Field of view 240 mm wide, 1.00 mm slice spacing; Slice 79 of 155
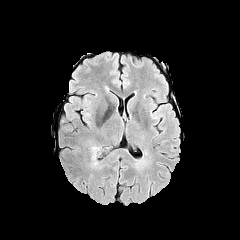
FLAIR MR image.
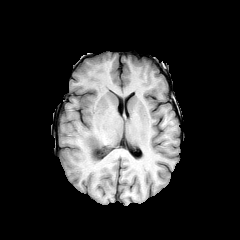
T1-weighted MR image of the same slice.
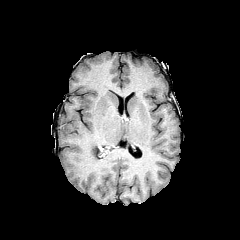
Post-contrast T1-weighted MRI of the same slice.
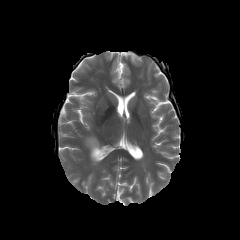
T2-weighted MR image.
The edema lies within 86 139 99 165.